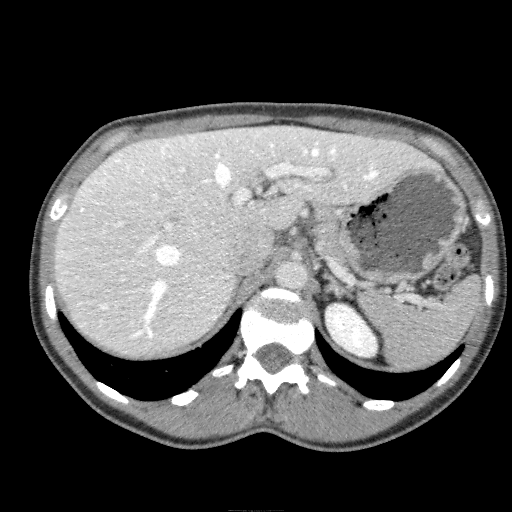

CT slice
Liver at {"x1": 54, "y1": 125, "x2": 440, "y2": 356}.
Kidney at {"x1": 326, "y1": 304, "x2": 376, "y2": 356}.